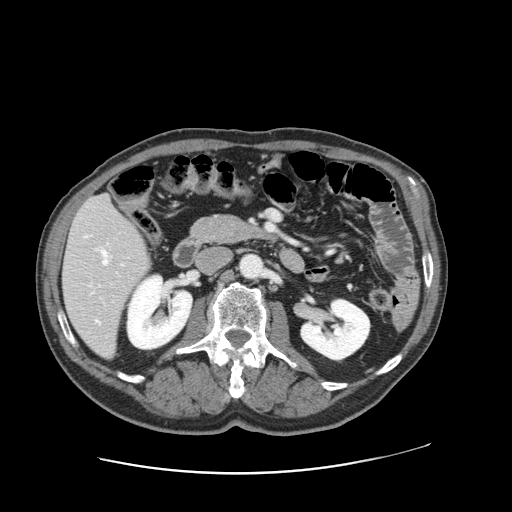

CT image

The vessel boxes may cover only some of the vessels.
Hepatic vessel: bounding box 101:247:107:264, 95:320:99:323.